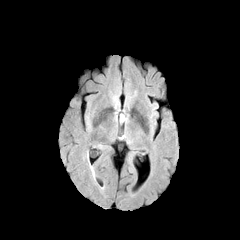
FLAIR MR image.
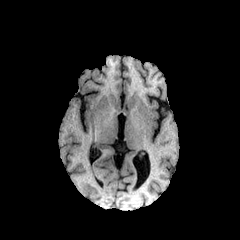
T1-weighted magnetic resonance.
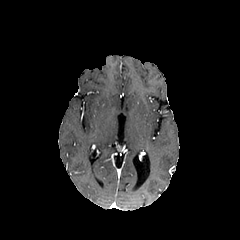
Post-contrast T1-weighted magnetic resonance.
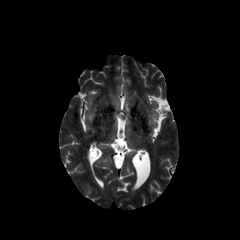
T2-weighted MR.
240x240
edema: [x1=85, y1=150, x2=97, y2=184]